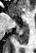

MR

The posterior hippocampus is bounded by 15 23 28 44.